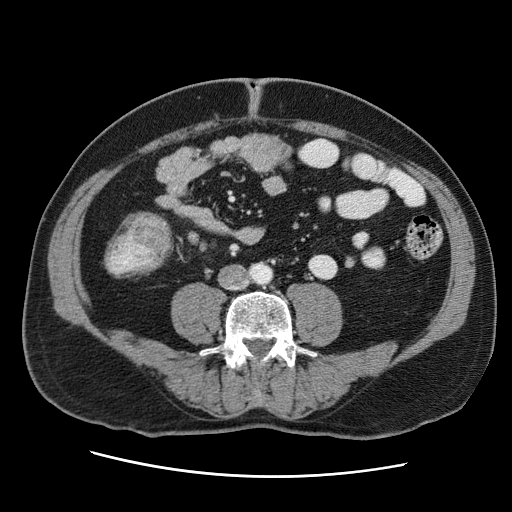
CT. 512x512 px. colon tumor: [129, 213, 171, 256]